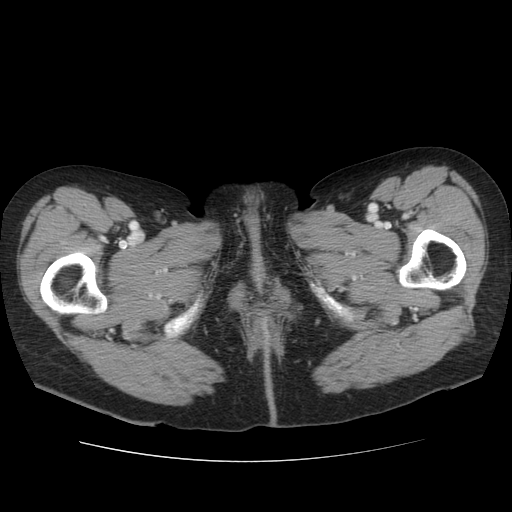
CT slice; 512x512 px
4 bone regions are located at <bbox>41, 253, 106, 314</bbox>, <bbox>400, 230, 465, 289</bbox>, <bbox>304, 267, 365, 323</bbox>, <bbox>153, 289, 207, 339</bbox>.